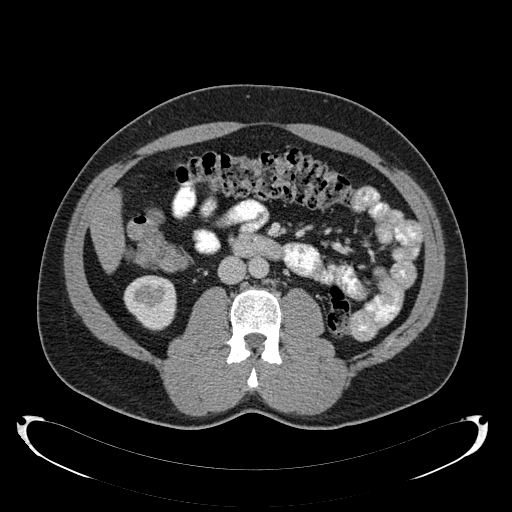

512x512 px | CT image

Liver at {"x1": 90, "y1": 192, "x2": 123, "y2": 269}.
Kidney at {"x1": 124, "y1": 276, "x2": 175, "y2": 329}.